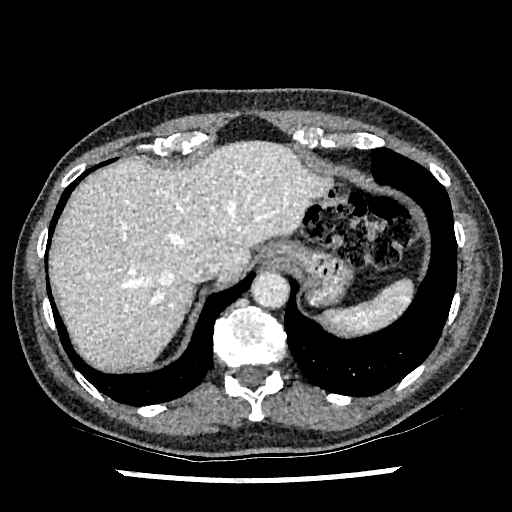 CT slice. Abdomen.

Liver — [50,141,330,369].